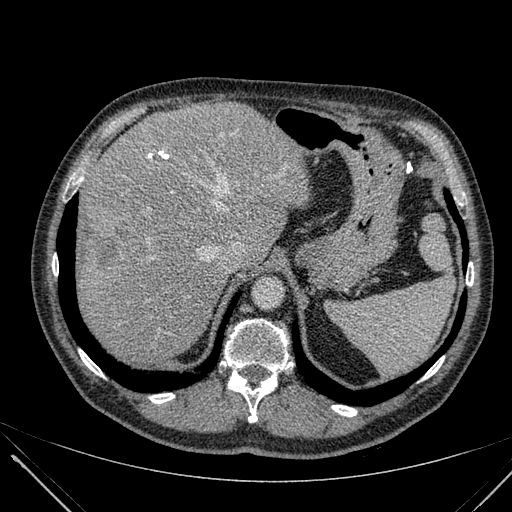 CT slice. Liver.
The liver is at (76,103,310,366). The focal liver lesion is bounded by (96,239,118,265).